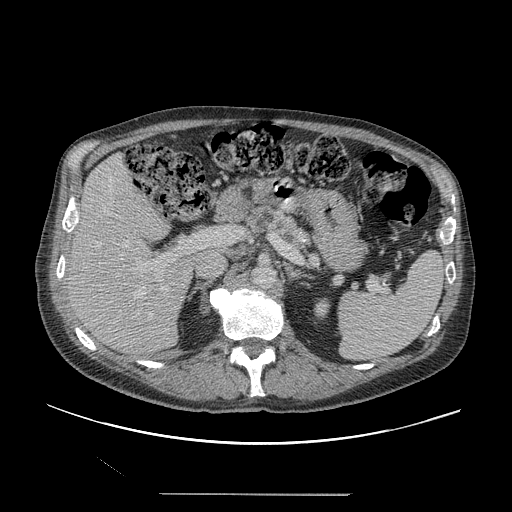 512x512 | CT | Abdomen

Pancreas: bbox=[244, 202, 323, 268].